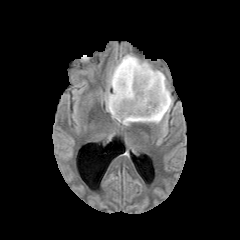
FLAIR magnetic resonance.
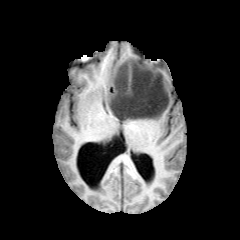
T1-weighted magnetic resonance of the same slice.
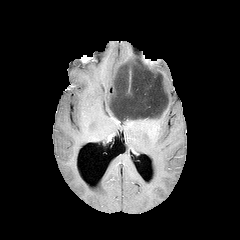
Same slice, post-contrast T1-weighted MR.
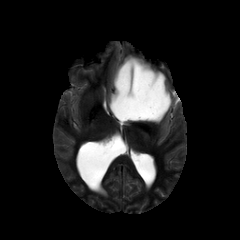
T2-weighted MR of the same slice.
Non-enhancing tumor core = (110, 59, 169, 122).
Enhancing tumor = (128, 69, 131, 93).
Edema = (103, 53, 173, 127).